T2-weighted magnetic resonance.
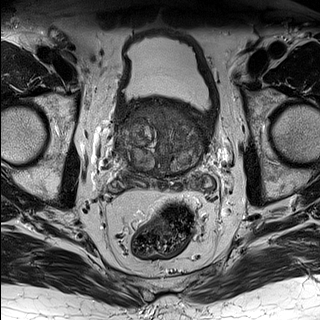
ADC MRI.
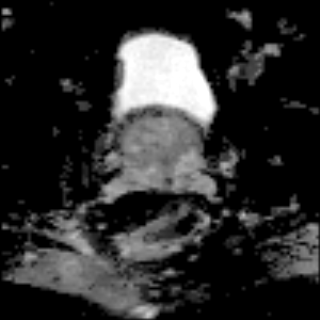
Image size 320x320 | Pelvis
{"prostate_transition_zone": ["119:106:206:176"]}